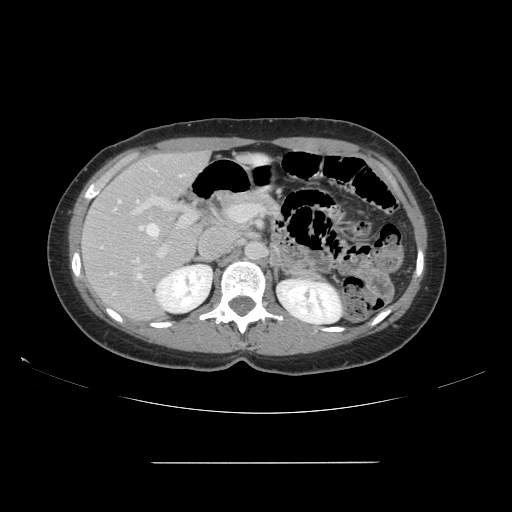

Liver. CT slice.

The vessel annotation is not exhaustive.
Hepatic vessel — (162, 203, 167, 209), (151, 168, 156, 171), (157, 246, 166, 256), (114, 208, 116, 210), (140, 223, 158, 237), (136, 266, 142, 280), (176, 221, 185, 228), (132, 196, 160, 214), (118, 200, 119, 203), (132, 258, 139, 262), (110, 272, 115, 275), (179, 173, 184, 176).